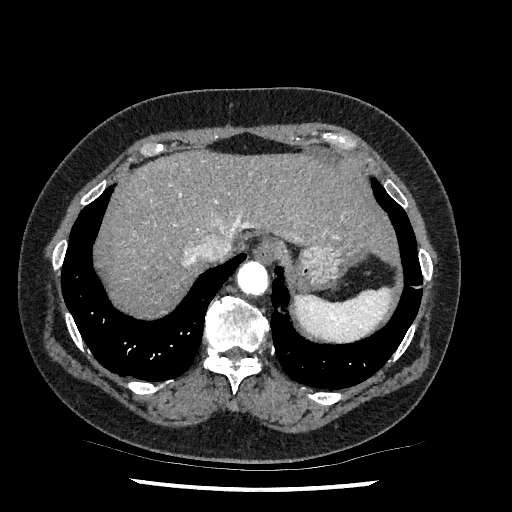
CT slice; Image size 512x512; Liver
• liver: bbox=[99, 151, 393, 315]